CT. 512x512. Image width 344 mm. Slice 220 of 466.
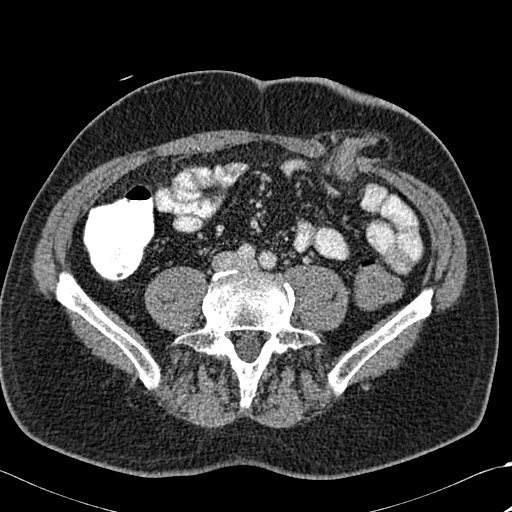
<segmentation>
  <bone>[x1=176, y1=269, x2=316, y2=406], [x1=328, y1=290, x2=432, y2=393], [x1=56, y1=273, x2=160, y2=388]</bone>
</segmentation>